CT scan slice | Thorax | 512x512 px 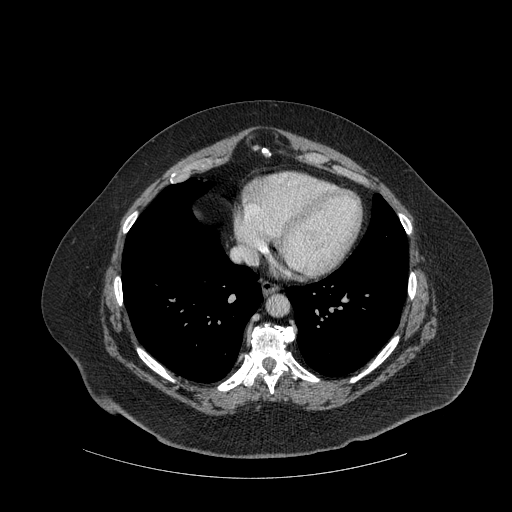
Segmented structures:
* bone: bbox(123, 212, 136, 232); bbox(218, 324, 318, 393); bbox(408, 272, 416, 298); bbox(114, 277, 122, 305); bbox(350, 336, 398, 382); bbox(137, 348, 173, 381); bbox(399, 214, 411, 233)
* lung: bbox(286, 193, 408, 376); bbox(122, 178, 261, 382)